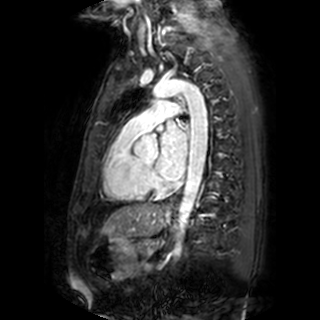
320x320 px; Magnetic resonance; Heart
Segmented structures:
- left atrium: [x1=156, y1=120, x2=186, y2=181]